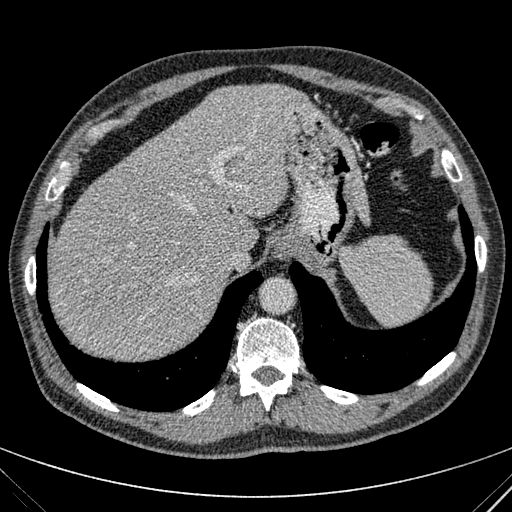

CT slice
Annotated regions:
- liver: l=48, t=84, r=309, b=359; l=350, t=170, r=368, b=223